FLAIR MRI.
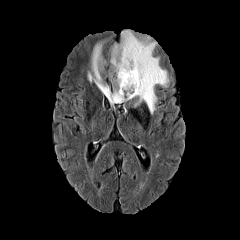
T1-weighted MRI.
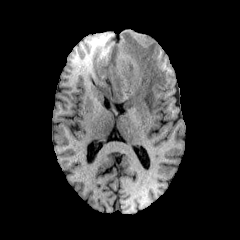
Post-contrast T1-weighted magnetic resonance.
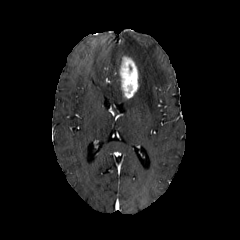
T2-weighted MR image.
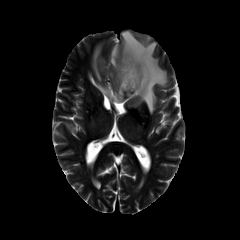
240x240 px. Head.
Findings:
* enhancing tumor: 118:54:139:99
* edema: 88:29:168:112